512x512, CT
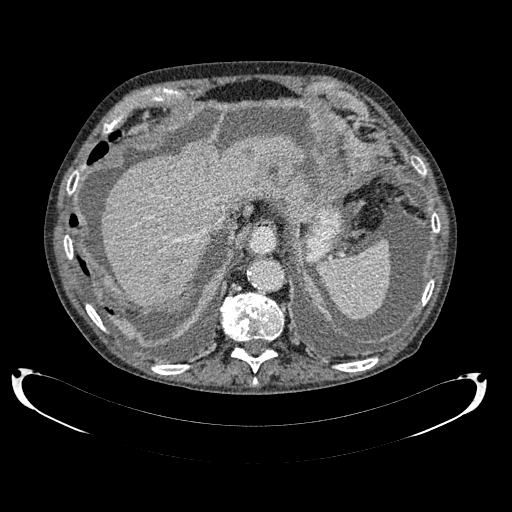

The liver is bounded by (101, 136, 299, 305).